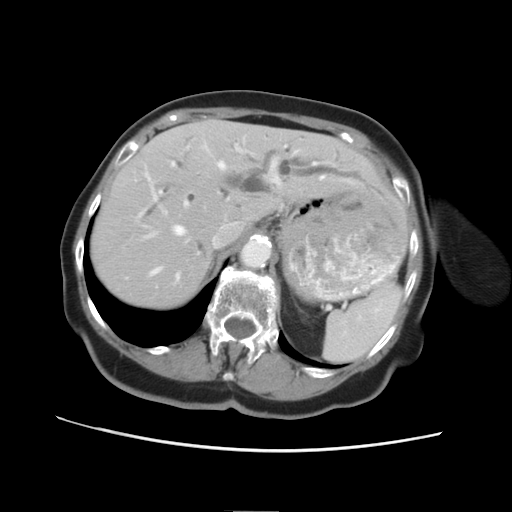
CT slice | 512x512 | Liver
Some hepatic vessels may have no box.
Hepatic vessel: bounding box 184,201,187,205; 212,215,242,247; 172,225,185,235; 271,159,280,185.